Field of view 240x240 mm | 240x240 | Slice 116/155
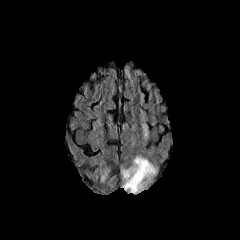
FLAIR magnetic resonance.
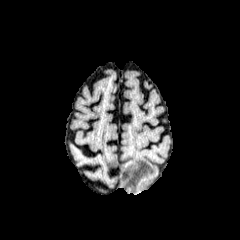
T1-weighted MR image of the same slice.
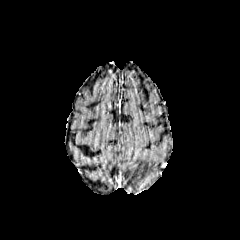
Post-contrast T1-weighted MR image.
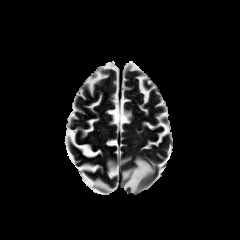
Same slice, T2-weighted magnetic resonance.
Edema: bounding box <bbox>119, 155, 156, 194</bbox>.